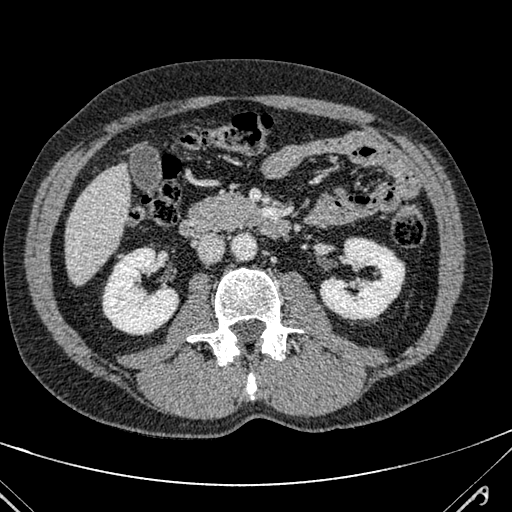

Computed tomography.

The liver lies within region(65, 164, 129, 284).